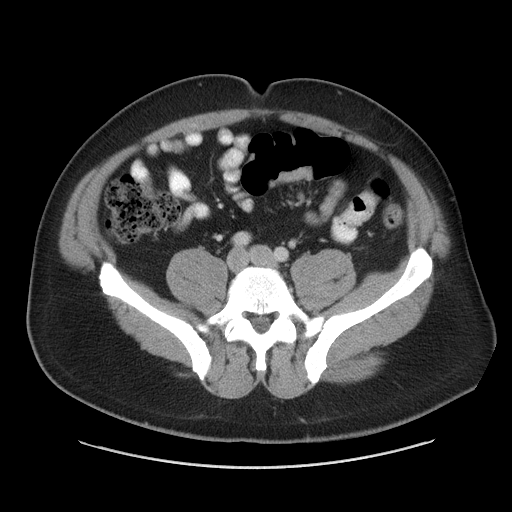

CT scan slice, Image size 512x512

Colon tumor — x1=268 y1=166 x2=312 y2=187.